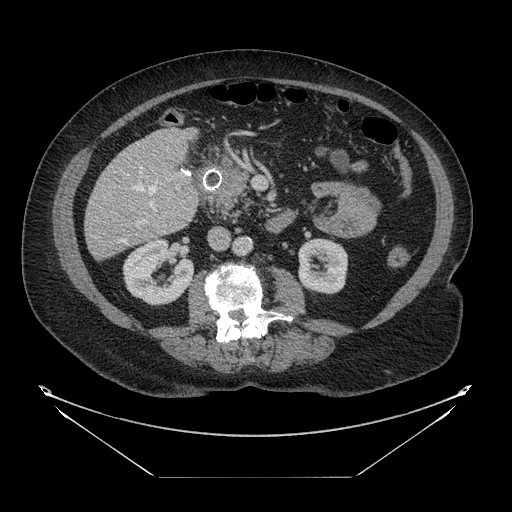 Abdomen | Computed tomography
pancreas: 218,171,248,217 | pancreatic tumor: 221,170,240,196